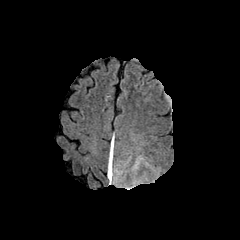
FLAIR magnetic resonance.
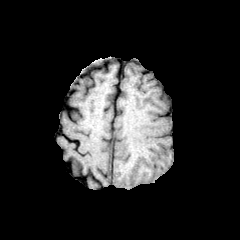
T1-weighted magnetic resonance.
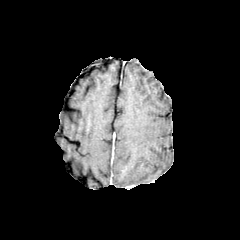
Same slice, post-contrast T1-weighted MR image.
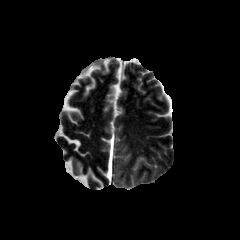
T2-weighted MR image.
Head
Edema: box(107, 140, 113, 183).